Computed tomography. Slice 23 of 45. Liver.

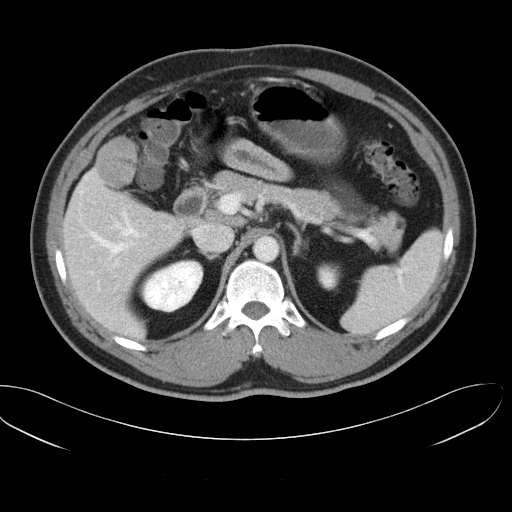 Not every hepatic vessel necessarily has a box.
The liver tumor appears at [96, 137, 136, 188]. 8 hepatic vessel regions appear at [146, 242, 147, 243], [113, 208, 138, 237], [165, 225, 169, 228], [143, 234, 145, 236], [78, 209, 85, 226], [79, 231, 132, 269], [85, 173, 95, 180], [96, 281, 100, 290].